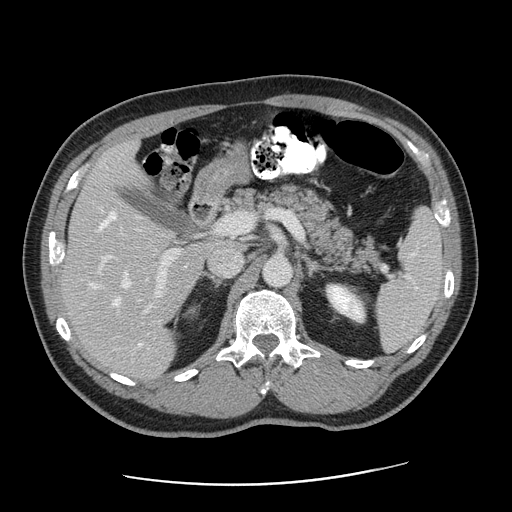

Liver | Computed tomography
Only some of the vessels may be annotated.
Annotated regions:
- hepatic vessel: box(157, 249, 183, 295); box(206, 244, 242, 276); box(88, 283, 96, 286); box(122, 271, 130, 287); box(98, 212, 115, 230); box(101, 256, 108, 267); box(215, 213, 250, 235); box(113, 299, 120, 304); box(145, 305, 152, 311); box(138, 343, 142, 346)